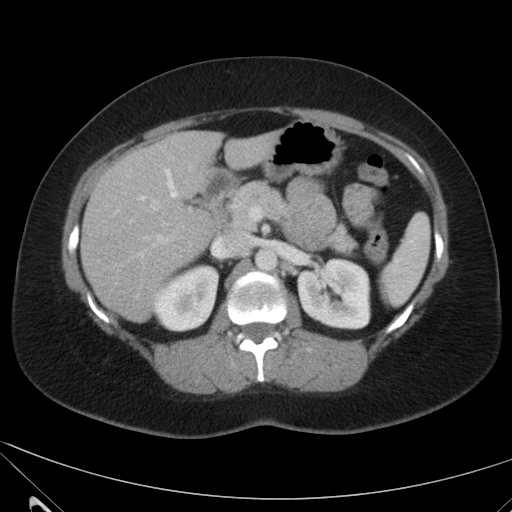

CT image

Annotated regions:
- liver: (81, 131, 222, 320), (225, 133, 274, 168)
- kidney: (155, 267, 216, 329), (299, 260, 368, 327)